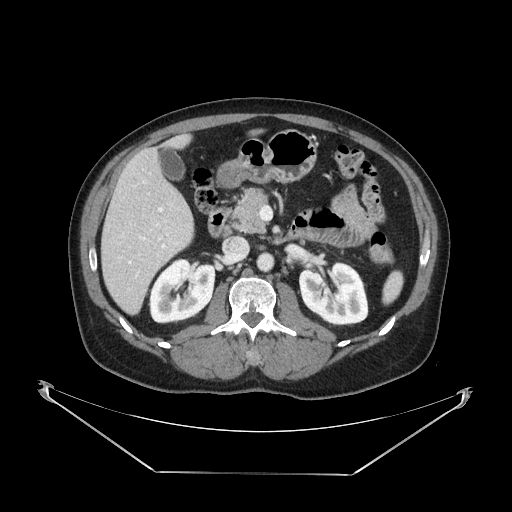

CT | Abdomen

Pancreas — box(232, 187, 268, 233).